FLAIR MRI.
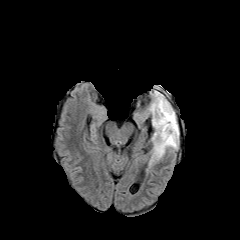
T1-weighted MRI.
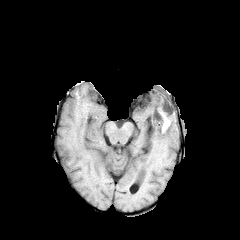
Post-contrast T1-weighted MR image.
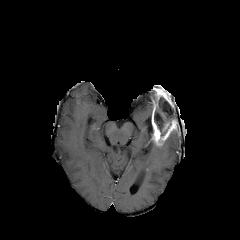
T2-weighted magnetic resonance.
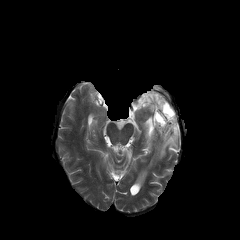
Brain
Non-enhancing tumor core: left=154, top=97, right=175, bottom=131.
Edema: left=149, top=132, right=179, bottom=165.
Enhancing tumor: left=151, top=87, right=178, bottom=144.